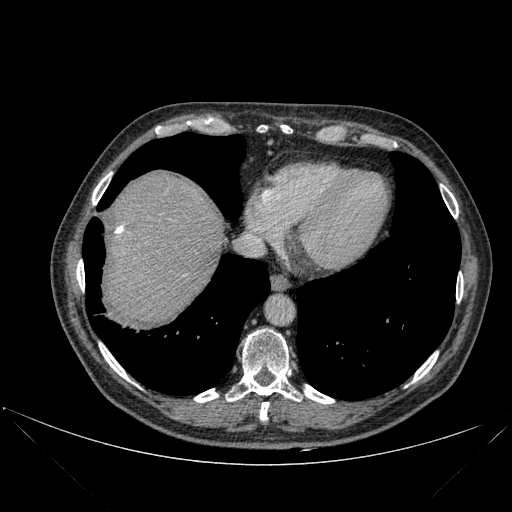 CT slice
bone: (x1=412, y1=352, x2=438, y2=382), (x1=76, y1=260, x2=84, y2=290), (x1=442, y1=186, x2=458, y2=218), (x1=194, y1=389, x2=218, y2=402), (x1=304, y1=384, x2=334, y2=403), (x1=92, y1=174, x2=109, y2=204), (x1=281, y1=125, x2=290, y2=132), (x1=260, y1=402, x2=268, y2=422), (x1=456, y1=272, x2=463, y2=302), (x1=99, y1=344, x2=130, y2=381), (x1=227, y1=330, x2=299, y2=401) | liver: (x1=102, y1=176, x2=224, y2=326) | lung: (x1=83, y1=217, x2=269, y2=394), (x1=297, y1=152, x2=460, y2=400), (x1=97, y1=133, x2=245, y2=219)